Thorax. Computed tomography.
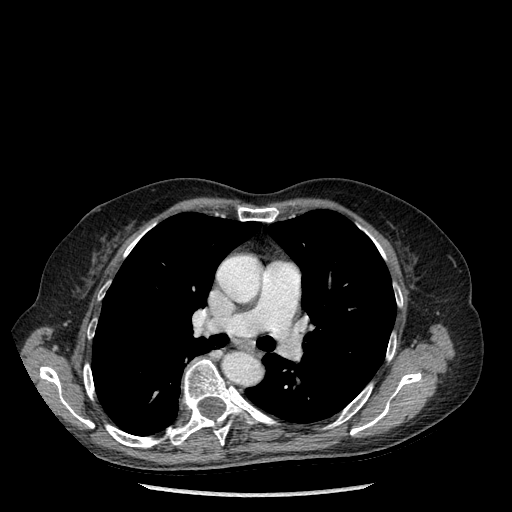 Bone: (left=386, top=333, right=396, bottom=360), (left=123, top=223, right=155, bottom=257), (left=393, top=283, right=402, bottom=306), (left=87, top=319, right=96, bottom=338), (left=105, top=359, right=275, bottom=447), (left=98, top=282, right=108, bottom=299), (left=238, top=206, right=278, bottom=222), (left=365, top=229, right=386, bottom=259), (left=350, top=371, right=421, bottom=435), (left=39, top=366, right=94, bottom=428), (left=83, top=364, right=94, bottom=399), (left=327, top=384, right=372, bottom=428).
Lung: (left=92, top=212, right=260, bottom=435), (left=246, top=210, right=396, bottom=423).